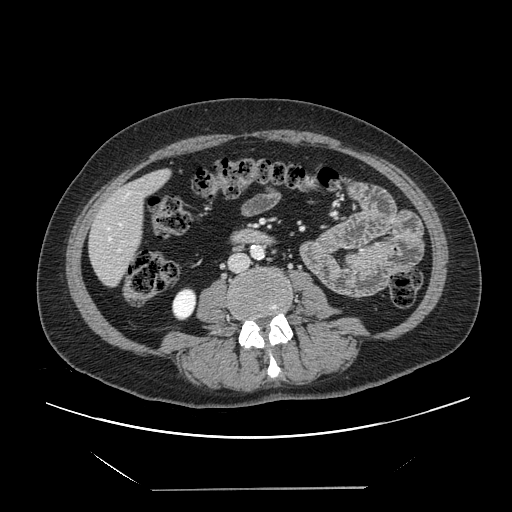
Abdomen; CT slice
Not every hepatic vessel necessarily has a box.
4 hepatic vessel regions appear at x1=107, y1=235, x2=111, y2=240; x1=118, y1=223, x2=122, y2=226; x1=106, y1=226, x2=110, y2=231; x1=123, y1=193, x2=130, y2=201.